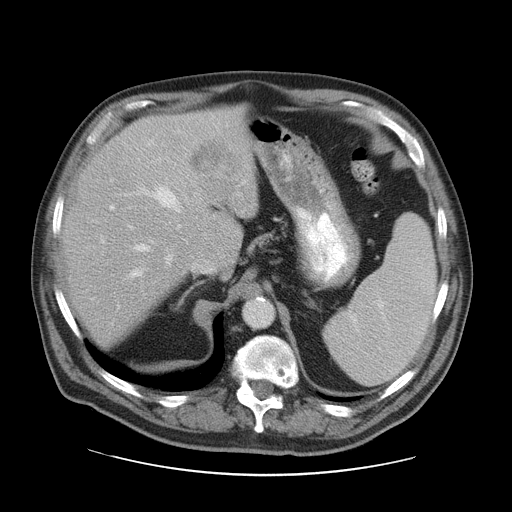

CT slice, Abdomen
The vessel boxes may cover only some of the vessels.
The liver tumor is bounded by 190:139:243:200. 8 hepatic vessel regions are bounded by 166:255:171:261, 136:244:148:250, 110:206:113:208, 141:187:179:211, 131:270:141:276, 101:239:103:242, 178:225:180:227, 129:226:131:227.